FLAIR magnetic resonance.
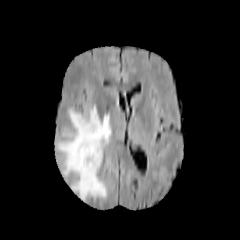
T1-weighted MRI.
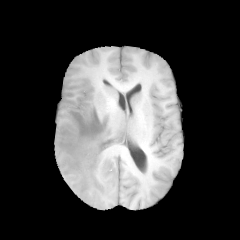
Post-contrast T1-weighted MR.
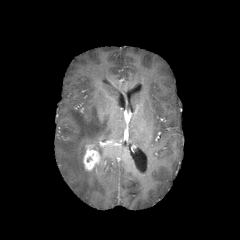
T2-weighted MR image.
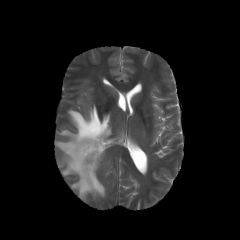
Brain | 240x240
The enhancing tumor is at (x1=83, y1=144, x2=100, y2=170). The edema is bounded by (x1=56, y1=105, x2=111, y2=199).